Slice 62/155; Brain
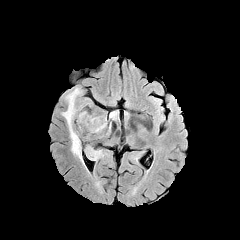
FLAIR MR.
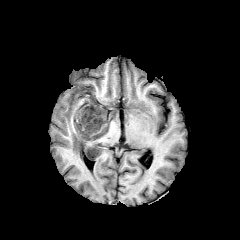
T1-weighted magnetic resonance.
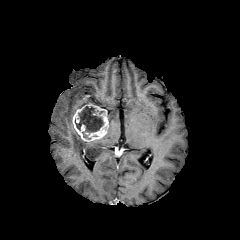
Post-contrast T1-weighted MR of the same slice.
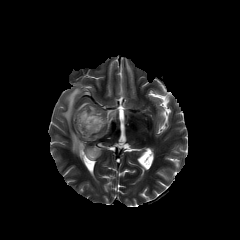
T2-weighted MR image.
Enhancing tumor = bbox=[72, 103, 108, 141].
Edema = bbox=[85, 146, 104, 160]; bbox=[109, 110, 118, 120]; bbox=[61, 86, 83, 163].
Non-enhancing tumor core = bbox=[75, 104, 104, 131].